Computed tomography | Slice 32 of 565 | 512x512
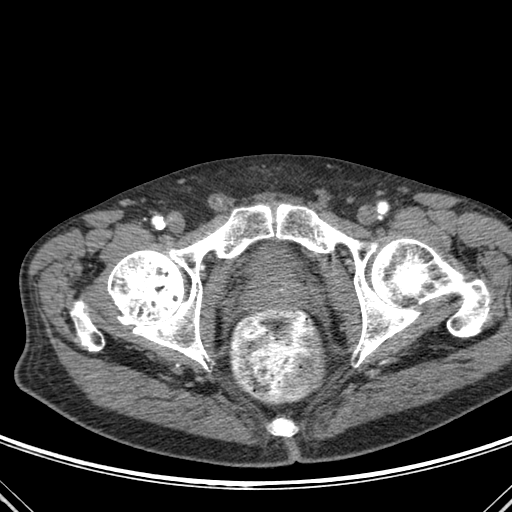
Bone at [102, 204, 490, 369], [271, 418, 295, 436], [70, 300, 104, 351].